CT slice; Image width 381 mm; 512x512; Lower abdomen; Slice index 52 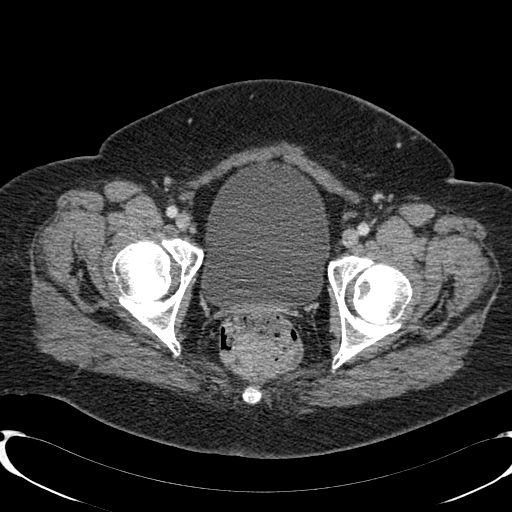
The urinary bladder appears at 201:157:329:307.